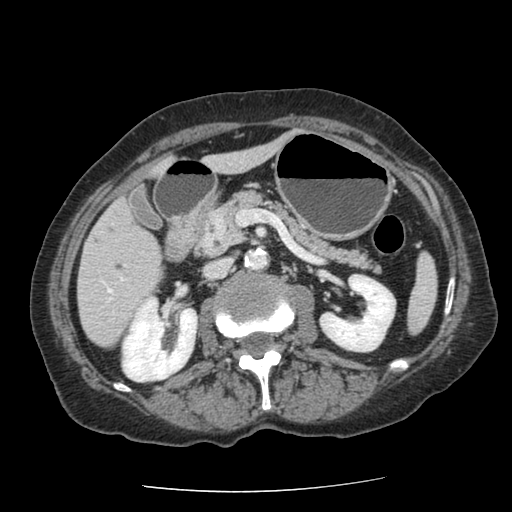
CT scan slice.
<segmentation>
  <pancreas>199, 192, 376, 270</pancreas>
  <pancreatic_tumor>205, 219, 227, 244</pancreatic_tumor>
</segmentation>